Liver | Computed tomography | Slice 32/49
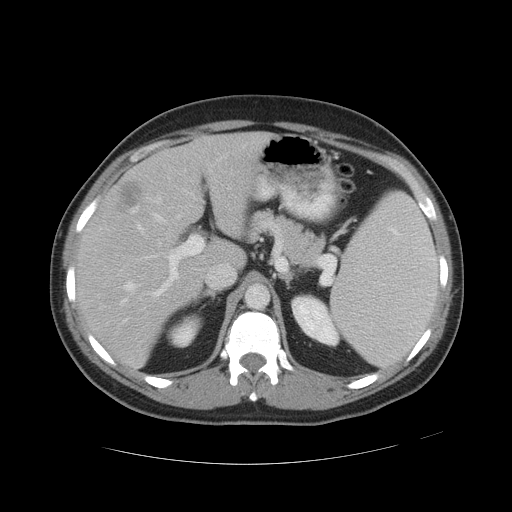 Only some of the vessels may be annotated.
{
  "liver_tumor": [
    "bbox(118, 186, 140, 211)"
  ],
  "hepatic_vessel": [
    "bbox(121, 299, 126, 303)",
    "bbox(150, 235, 203, 296)",
    "bbox(208, 169, 211, 171)",
    "bbox(146, 255, 157, 257)",
    "bbox(176, 215, 180, 218)",
    "bbox(228, 187, 229, 189)",
    "bbox(125, 282, 134, 289)",
    "bbox(137, 224, 143, 233)",
    "bbox(153, 213, 163, 222)"
  ]
}